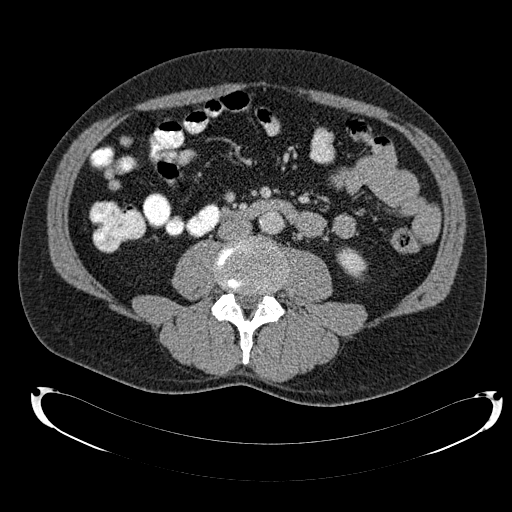

CT. Abdomen. The kidney lies within l=339, t=249, r=364, b=275.